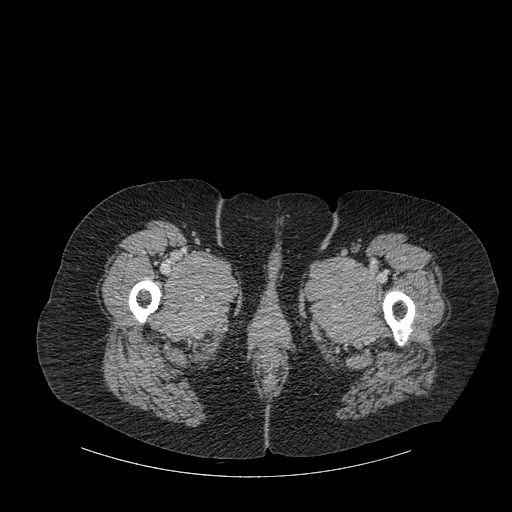

CT slice

bone:
  - (x1=129, y1=280, x2=160, y2=322)
  - (x1=383, y1=291, x2=414, y2=344)